Abdomen, CT image 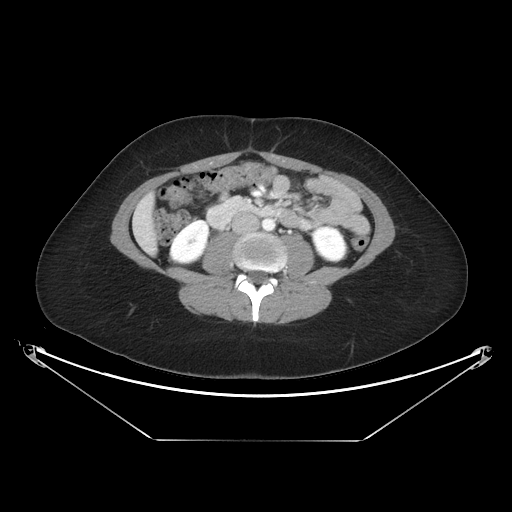
• pancreas: {"x1": 230, "y1": 200, "x2": 242, "y2": 208}